FLAIR magnetic resonance.
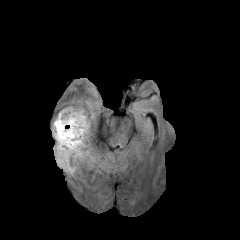
T1-weighted magnetic resonance.
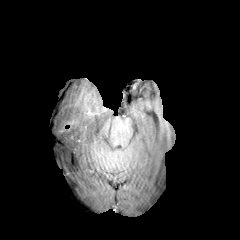
Post-contrast T1-weighted magnetic resonance.
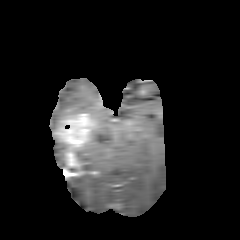
T2-weighted MR.
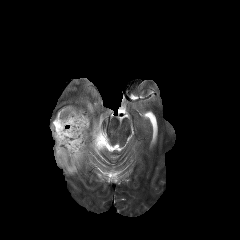
<segmentation>
  <enhancing_tumor>53,113,93,167</enhancing_tumor>
  <edema>51,105,84,174; 77,144,89,161</edema>
  <non-enhancing_tumor_core>57,143,65,159</non-enhancing_tumor_core>
</segmentation>